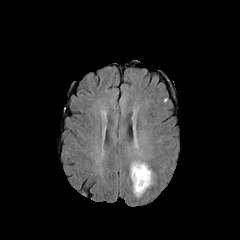
FLAIR MR image.
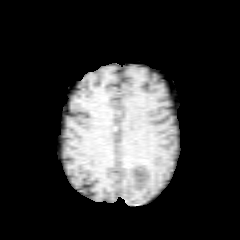
Same slice, T1-weighted MR.
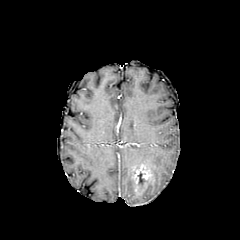
Post-contrast T1-weighted MR.
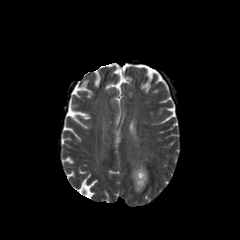
T2-weighted MR.
Brain
non-enhancing_tumor_core:
  - x1=138 y1=173 x2=143 y2=184
enhancing_tumor:
  - x1=135 y1=167 x2=147 y2=183
edema:
  - x1=130 y1=161 x2=151 y2=196